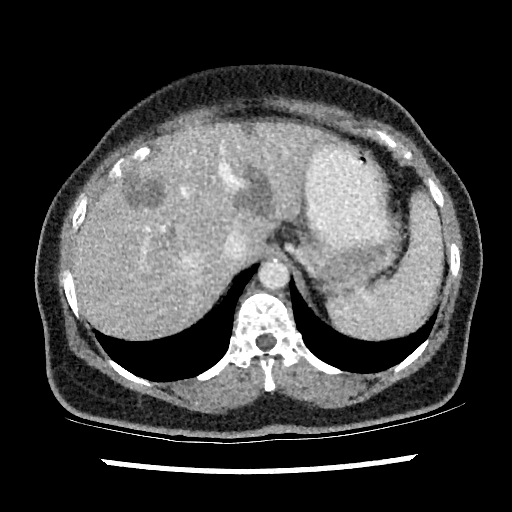
Computed tomography, Image size 512x512
Findings:
* liver: 72:122:335:337
* hepatic lesion: 234:168:274:214, 241:125:253:132, 124:175:164:207